Liver. Computed tomography.

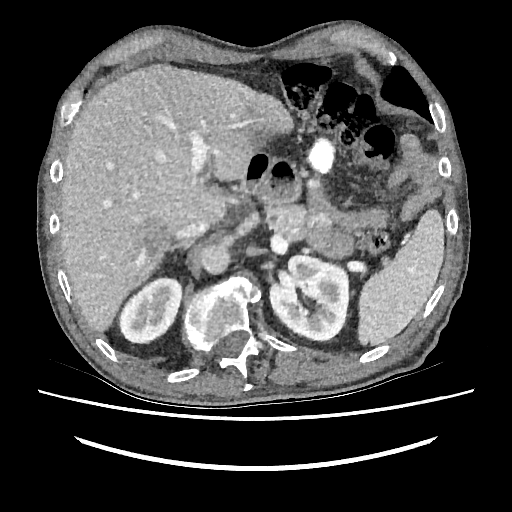
liver:
  - region(60, 66, 293, 330)
kidney:
  - region(270, 256, 348, 339)
  - region(120, 279, 181, 342)
hepatic_lesion:
  - region(139, 220, 170, 255)
  - region(246, 123, 278, 150)